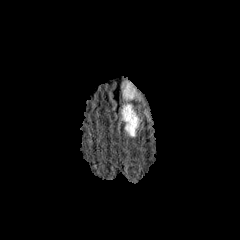
FLAIR magnetic resonance.
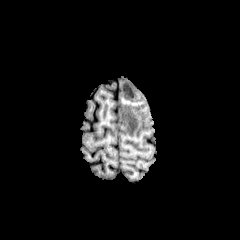
T1-weighted MR of the same slice.
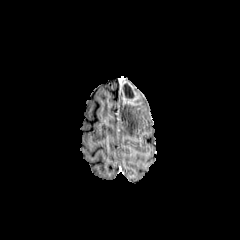
Same slice, post-contrast T1-weighted magnetic resonance.
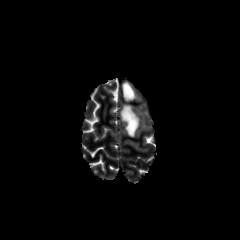
T2-weighted MR.
Non-enhancing tumor core: x1=124 y1=84 x2=135 y2=98.
Enhancing tumor: x1=121 y1=81 x2=143 y2=104.
Edema: x1=121 y1=105 x2=140 y2=136.